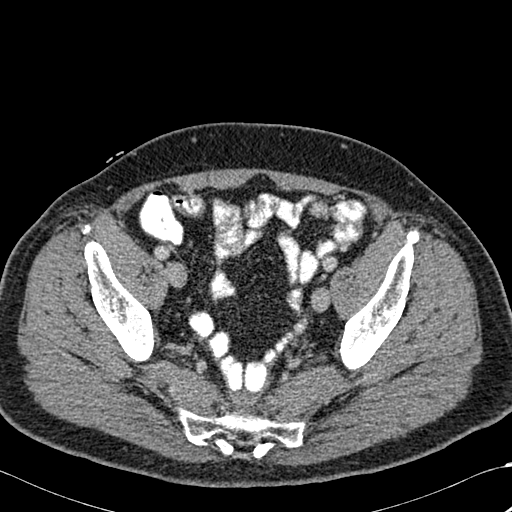
CT scan slice

3 bone regions are bounded by box(340, 230, 418, 369); box(180, 409, 304, 457); box(84, 241, 153, 360).